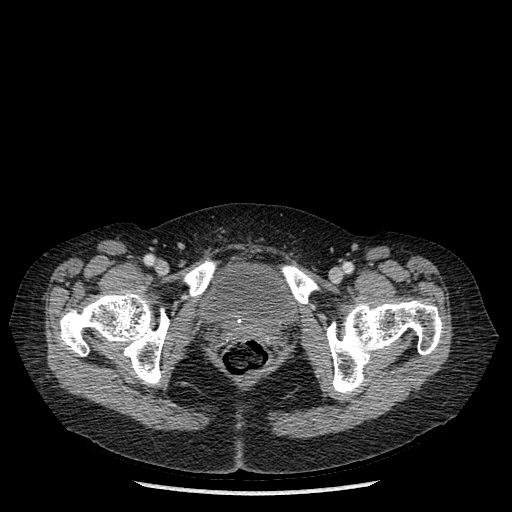

CT slice | Pelvis
The urinary bladder appears at (x1=195, y1=261, x2=300, y2=340). 4 bone regions appear at (x1=327, y1=300, x2=442, y2=395), (x1=59, y1=290, x2=169, y2=385), (x1=281, y1=266, x2=318, y2=304), (x1=183, y1=260, x2=215, y2=297).